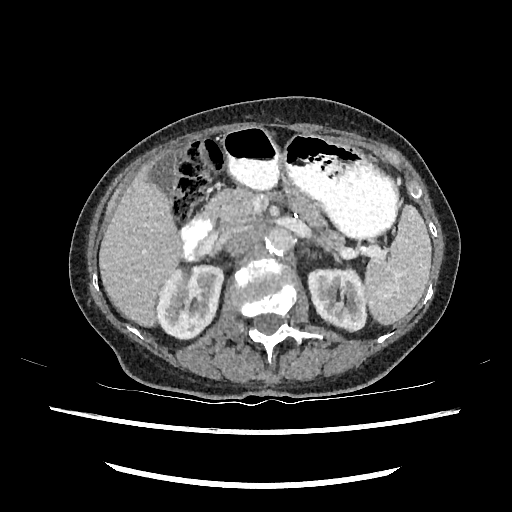

512x512. CT image. Abdomen.

liver: 100:166:180:325 | kidney: 157:267:222:338, 309:270:365:329